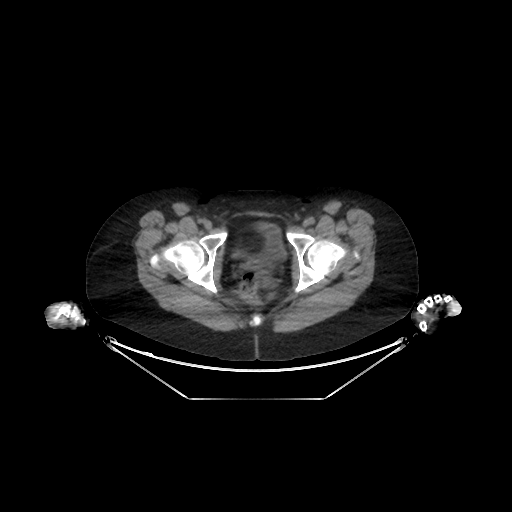
CT image
Urinary bladder: <box>230,222,288,264</box>.